CT scan slice. Field of view 440x440 mm.

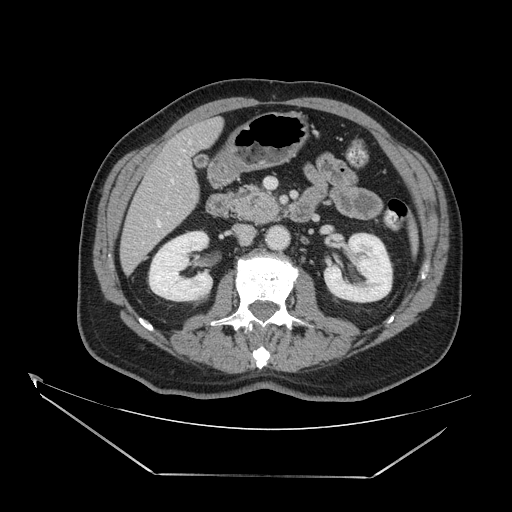

Pancreatic tumor: l=245, t=194, r=273, b=215.
Pancreas: l=230, t=185, r=278, b=222.